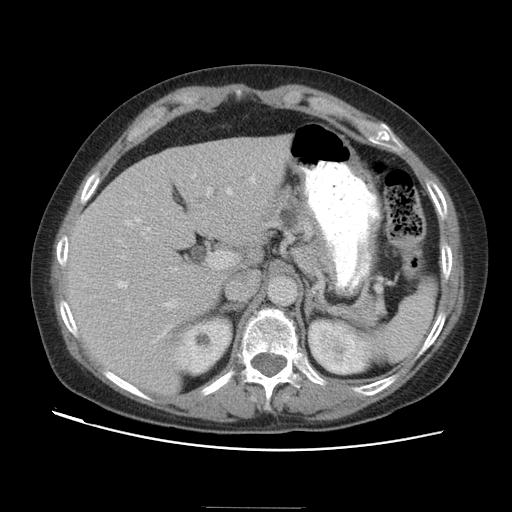
CT
Annotated regions:
* pancreas: [259, 188, 339, 284]
* pancreatic tumor: [280, 205, 301, 229]